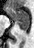 Magnetic resonance. Anterior hippocampus at {"x1": 7, "y1": 8, "x2": 28, "y2": 21}.
Posterior hippocampus at {"x1": 16, "y1": 22, "x2": 28, "y2": 32}.